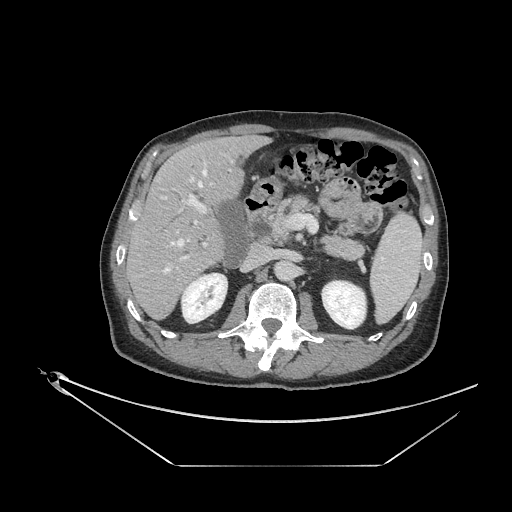

Abdomen. Image size 512x512. CT image. pancreatic tumor: {"x1": 278, "y1": 223, "x2": 288, "y2": 237} | pancreas: {"x1": 271, "y1": 196, "x2": 321, "y2": 242}, {"x1": 318, "y1": 233, "x2": 365, "y2": 261}